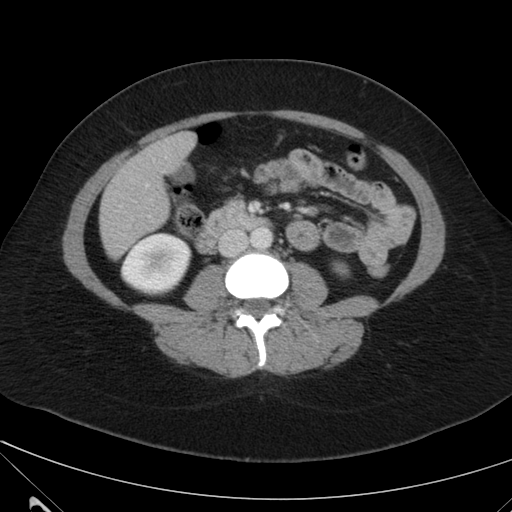
CT slice
The kidney is bounded by 123:234:188:290. The liver is located at 100:132:194:257.